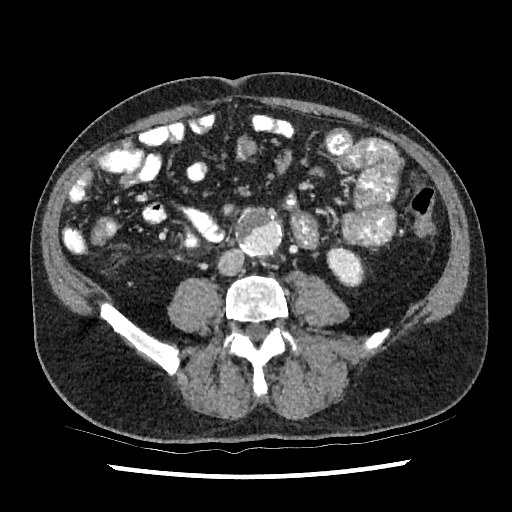

512x512 px | CT slice
{"kidney": [{"x1": 335, "y1": 256, "x2": 362, "y2": 285}]}